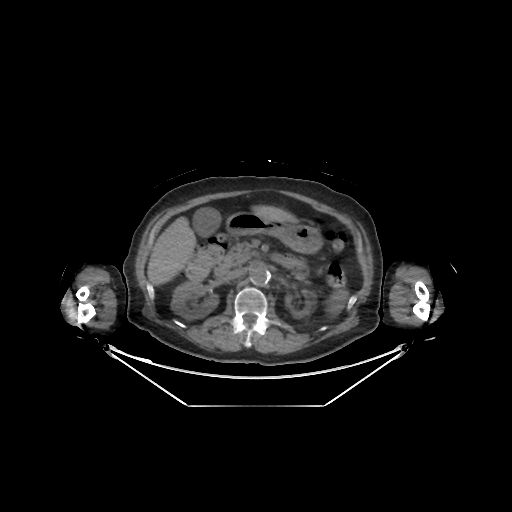

CT image; Abdomen
3 bone regions are located at [x1=413, y1=281, x2=429, y2=320], [x1=233, y1=288, x2=267, y2=346], [x1=75, y1=286, x2=95, y2=325]. 2 liver regions appear at [x1=256, y1=207, x2=294, y2=221], [x1=148, y1=218, x2=195, y2=284]. 2 kidney regions are bounded by [x1=285, y1=289, x2=315, y2=318], [x1=171, y1=280, x2=218, y2=319].